Abdomen; Field of view 432x432 mm; CT image
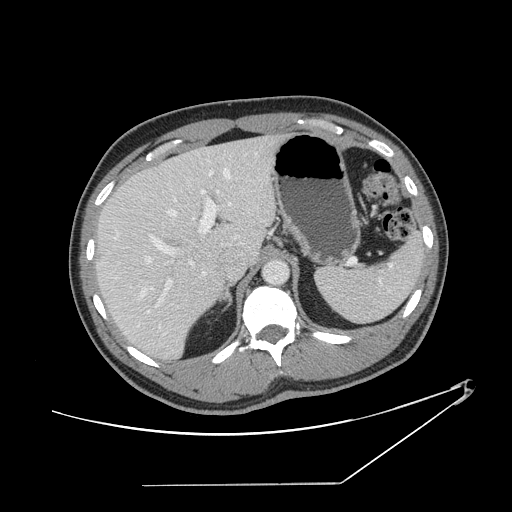
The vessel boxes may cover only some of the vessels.
partial: true
hepatic_vessel:
  # 15 of 24 shown
  - <bbox>149, 234, 175, 253</bbox>
  - <bbox>254, 153, 256, 157</bbox>
  - <bbox>148, 287, 152, 289</bbox>
  - <bbox>159, 280, 171, 301</bbox>
  - <bbox>115, 232, 118, 239</bbox>
  - <bbox>201, 190, 204, 193</bbox>
  - <bbox>168, 210, 176, 216</bbox>
  - <bbox>146, 257, 151, 262</bbox>
  - <bbox>173, 196, 175, 201</bbox>
  - <bbox>189, 261, 194, 266</bbox>
  - <bbox>140, 287, 147, 298</bbox>
  - <bbox>224, 170, 230, 178</bbox>
  - <bbox>114, 276, 118, 278</bbox>
  - <bbox>199, 201, 218, 232</bbox>
  - <bbox>210, 169, 212, 174</bbox>